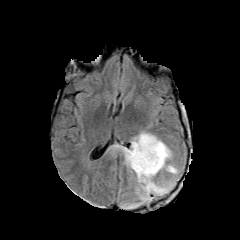
FLAIR magnetic resonance.
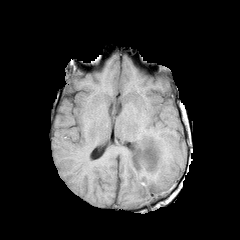
T1-weighted MR image of the same slice.
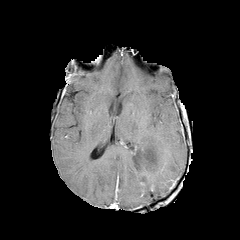
Post-contrast T1-weighted MRI of the same slice.
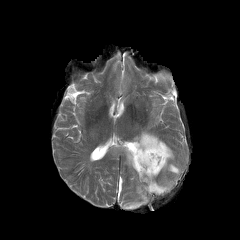
T2-weighted MR of the same slice.
240x240
The edema is at 110 130 181 208.